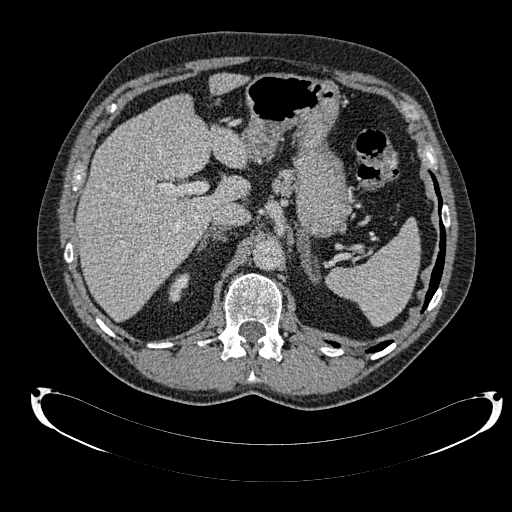
CT scan slice.
{
  "kidney": [
    "170:274:188:299"
  ],
  "liver": [
    "78:96:248:320",
    "210:73:246:93"
  ]
}